Field of view 35 mm wide, 1.00 mm slice spacing; MRI slice 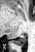

posterior_hippocampus:
  - [13,33,26,45]